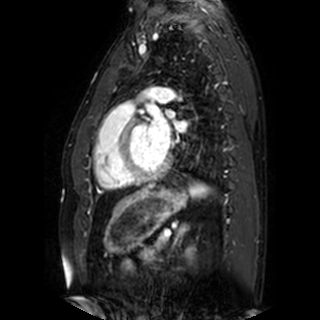

320x320; MR; Heart
Left atrium at 166:109:174:118, 147:110:170:152, 174:122:185:131.